Slice index 397; CT scan slice; 512x512 px
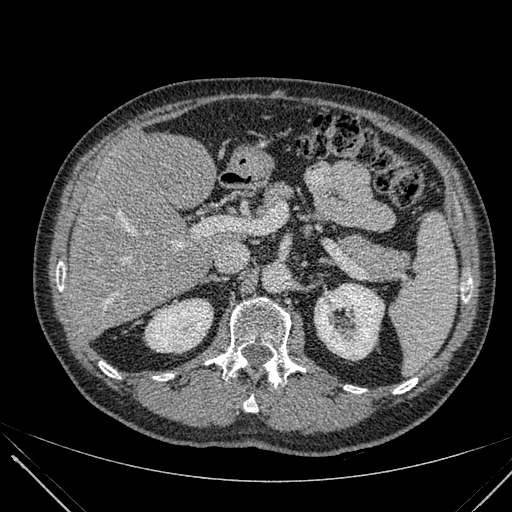

2 kidney regions are bounded by bbox=[145, 299, 212, 352]; bbox=[315, 284, 384, 359]. 2 liver regions are located at bbox=[250, 155, 275, 179]; bbox=[67, 133, 240, 335].